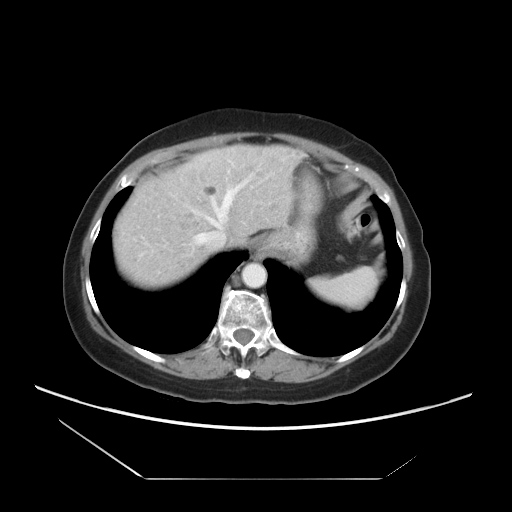
CT, Liver
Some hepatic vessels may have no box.
hepatic vessel: [193, 182, 244, 245], [193, 210, 195, 212], [227, 170, 229, 172]